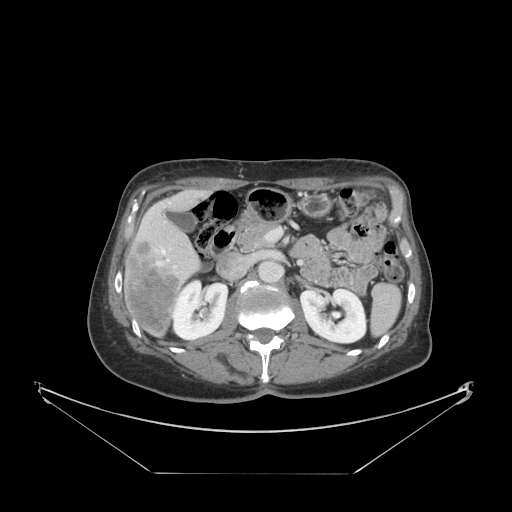
CT scan slice. {
  "spleen": [
    "box(372, 284, 399, 335)"
  ]
}